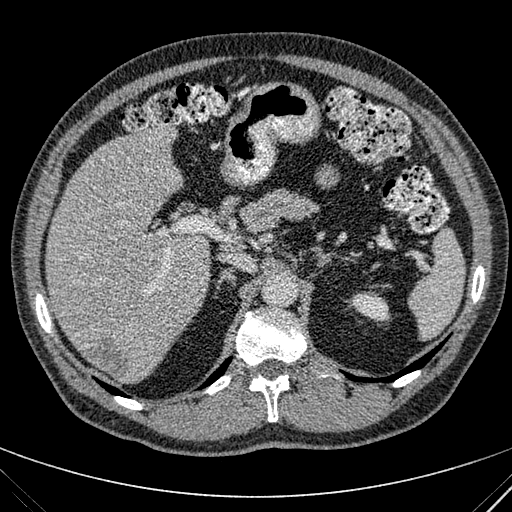
Abdomen; 512x512 px; Computed tomography
The hepatic lesion is located at 83,332,129,377. 2 liver regions are located at 46,125,209,381; 220,196,236,215. The kidney is at 352,294,388,320.